CT slice, Slice 55 of 99
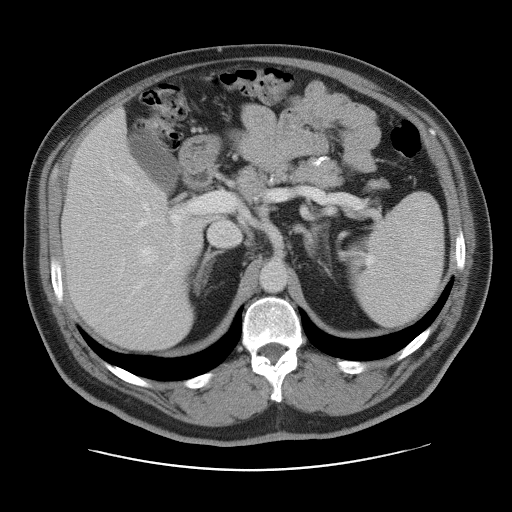

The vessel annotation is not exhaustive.
Hepatic vessel: box(167, 265, 172, 267); box(209, 224, 238, 244); box(135, 201, 161, 231); box(170, 192, 236, 232); box(158, 228, 163, 231); box(140, 247, 156, 262); box(267, 190, 287, 199); box(122, 175, 140, 189).